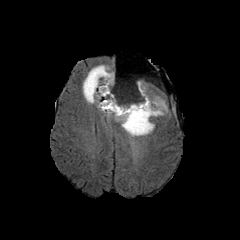
FLAIR MR.
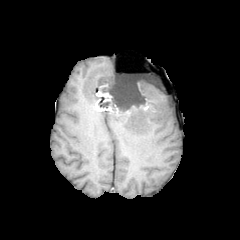
T1-weighted magnetic resonance of the same slice.
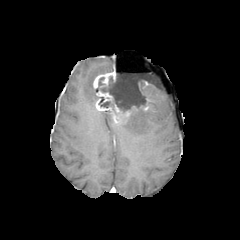
Post-contrast T1-weighted MR image.
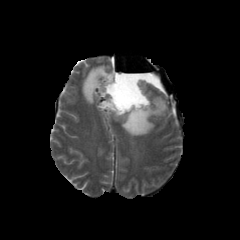
T2-weighted magnetic resonance.
{"enhancing_tumor": ["bbox=[112, 104, 122, 120]", "bbox=[96, 101, 111, 110]", "bbox=[93, 71, 114, 88]", "bbox=[96, 90, 112, 101]"], "non-enhancing_tumor_core": ["bbox=[95, 76, 148, 123]"], "edema": ["bbox=[116, 80, 167, 137]", "bbox=[82, 64, 113, 104]"]}